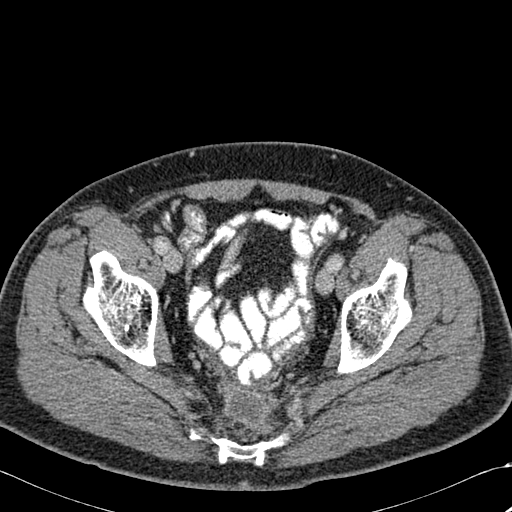
CT image
Annotated regions:
• bone: (213, 438, 283, 464), (191, 431, 199, 438), (338, 259, 411, 372), (83, 250, 157, 365)